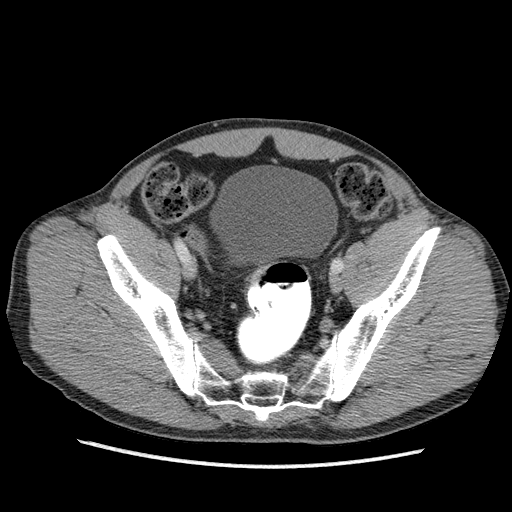 CT scan slice; Pelvis
urinary bladder: x1=210 y1=165 x2=337 y2=266